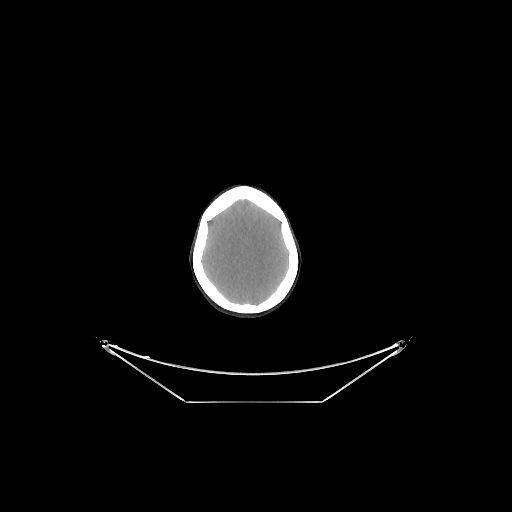

CT scan slice. Segmented structures:
• brain: (x1=201, y1=199, x2=288, y2=305)